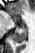 MRI

<segmentation>
  <posterior_hippocampus>(12, 28, 26, 43), (13, 43, 15, 44)</posterior_hippocampus>
  <anterior_hippocampus>(8, 12, 12, 14), (13, 17, 16, 20)</anterior_hippocampus>
</segmentation>